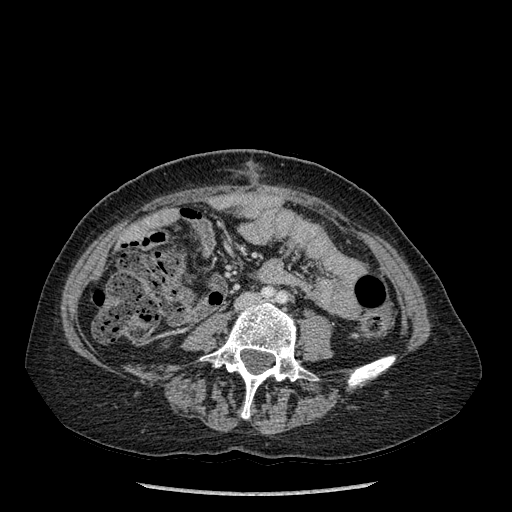 Computed tomography
Annotated regions:
• bone: x1=348, y1=356, x2=395, y2=386; x1=203, y1=302, x2=306, y2=418